MRI slice. Image size 33x51. Hippocampus. 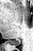
Posterior hippocampus — 8:39:20:45.